Slice index 136 | Computed tomography | Lung 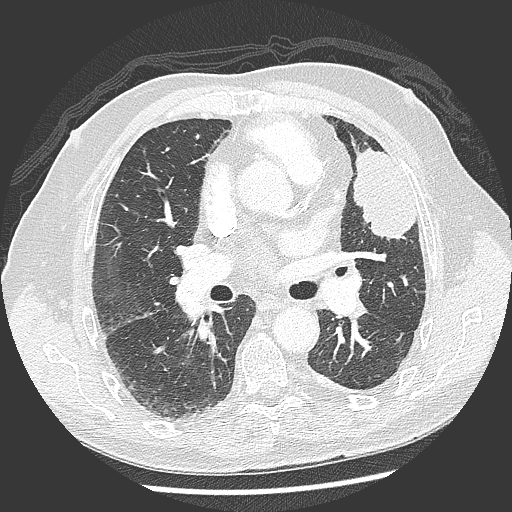

Lung tumor at x1=353 y1=147 x2=415 y2=239.